Slice index 100; 240x240; Field of view 240 mm wide, 1.00 mm slice spacing
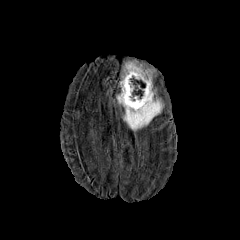
FLAIR MR.
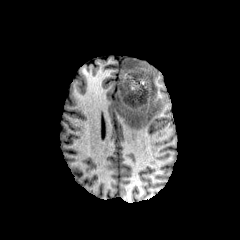
T1-weighted magnetic resonance.
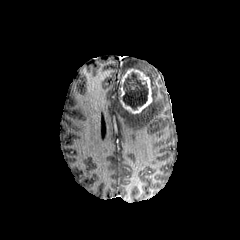
Post-contrast T1-weighted magnetic resonance.
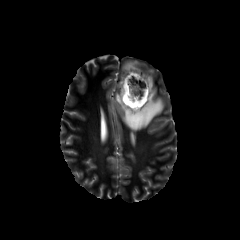
T2-weighted MRI of the same slice.
<segmentation>
  <enhancing_tumor>box(118, 68, 153, 114)</enhancing_tumor>
  <non-enhancing_tumor_core>box(122, 71, 148, 110)</non-enhancing_tumor_core>
  <edema>box(123, 99, 163, 132); box(120, 61, 141, 75)</edema>
</segmentation>